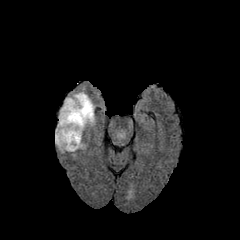
FLAIR magnetic resonance.
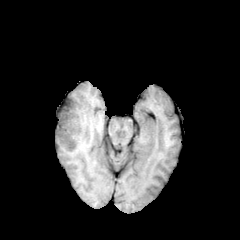
T1-weighted MR image.
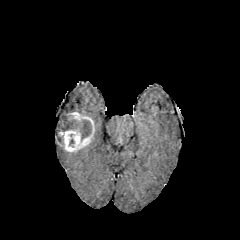
Post-contrast T1-weighted MR image of the same slice.
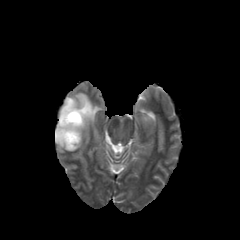
T2-weighted magnetic resonance of the same slice.
240x240 px
Segmented structures:
• non-enhancing tumor core: rect(55, 98, 91, 139)
• enhancing tumor: rect(55, 116, 94, 151)
• edema: rect(58, 91, 96, 126)